FLAIR MR image.
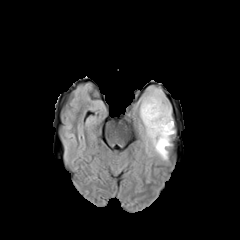
T1-weighted magnetic resonance.
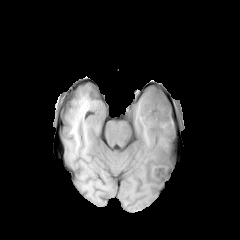
Post-contrast T1-weighted magnetic resonance.
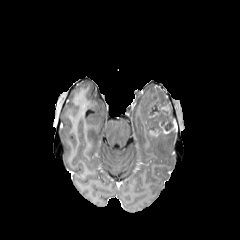
T2-weighted MR.
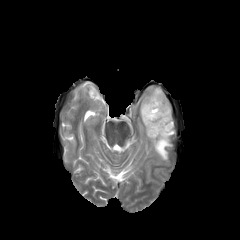
Brain
Findings:
- non-enhancing tumor core: rect(144, 86, 175, 137)
- edema: rect(135, 85, 175, 162)